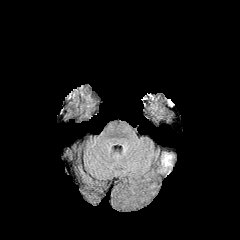
FLAIR MR.
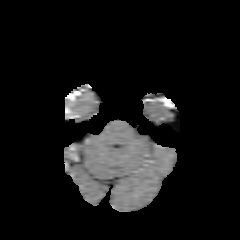
T1-weighted MRI.
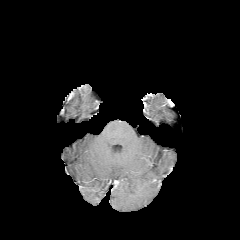
Post-contrast T1-weighted MR.
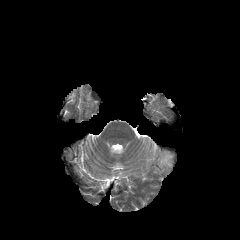
T2-weighted MRI of the same slice.
Head
edema: <bbox>161, 152, 174, 168</bbox>